Computed tomography
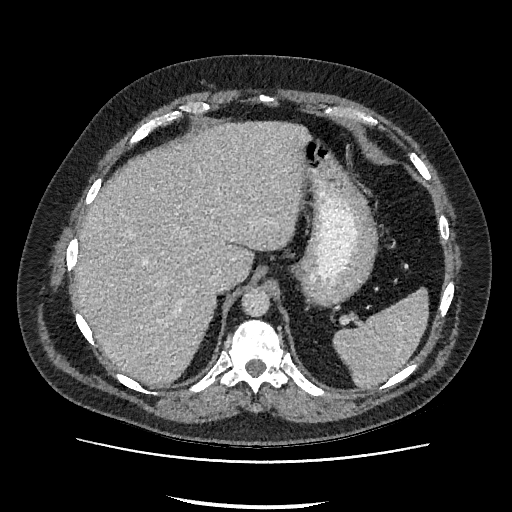 liver: (76,122,310,384)